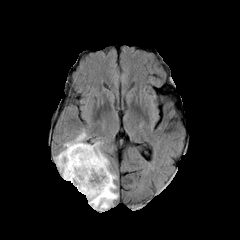
FLAIR MR image.
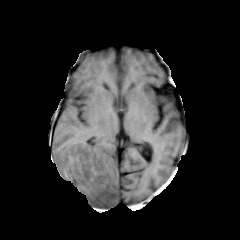
T1-weighted MR.
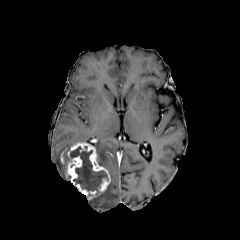
Same slice, post-contrast T1-weighted MR.
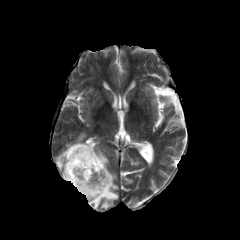
T2-weighted MRI.
Brain
edema:
  - {"x1": 88, "y1": 140, "x2": 117, "y2": 210}
  - {"x1": 54, "y1": 132, "x2": 92, "y2": 179}
enhancing_tumor:
  - {"x1": 65, "y1": 142, "x2": 110, "y2": 199}
non-enhancing_tumor_core:
  - {"x1": 70, "y1": 146, "x2": 107, "y2": 191}